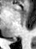 Image size 36x49 | MR image

The posterior hippocampus appears at l=10, t=40, r=16, b=41.